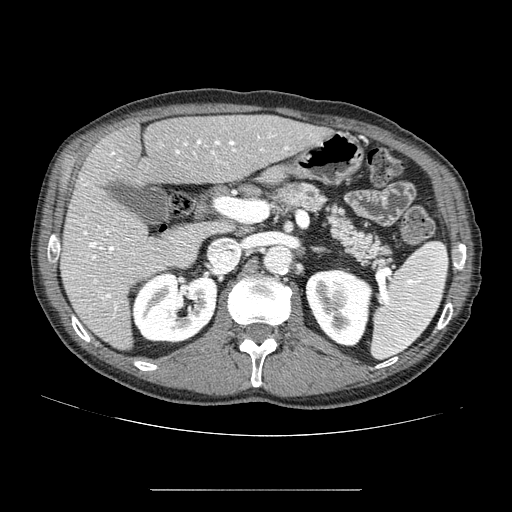

CT scan slice
Pancreas — box(268, 183, 389, 263).
Pancreatic tumor — box(290, 183, 300, 192).